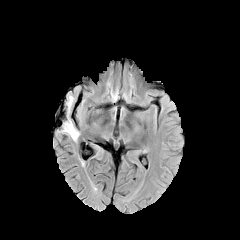
FLAIR MR image.
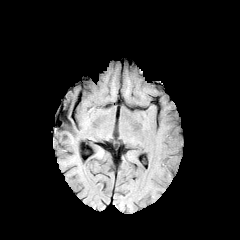
T1-weighted MR.
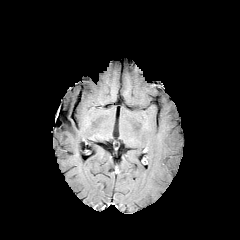
Post-contrast T1-weighted MRI of the same slice.
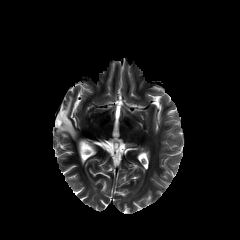
T2-weighted MRI of the same slice.
240x240 px
edema: (left=67, top=95, right=73, bottom=111), (left=58, top=117, right=79, bottom=140)